CT image | Field of view 409 mm wide, 5.00 mm slice spacing | Slice 45 of 55

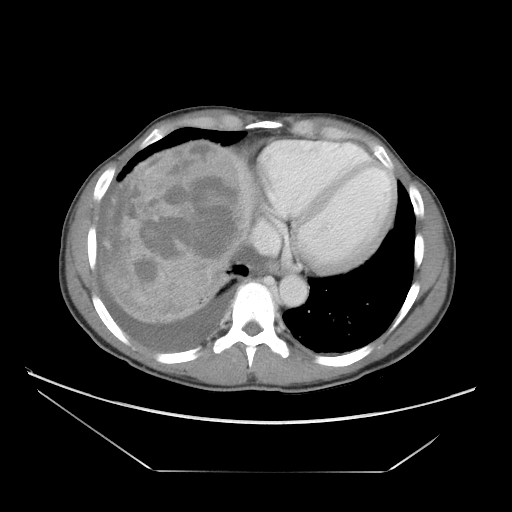 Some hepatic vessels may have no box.
Annotated regions:
• liver tumor: (101, 143, 251, 322)